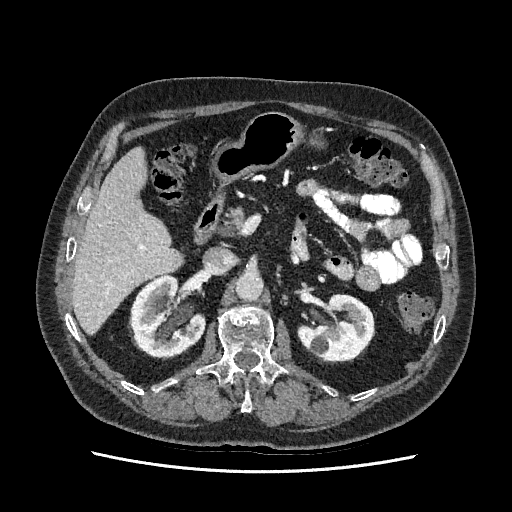
CT slice, Abdomen
The liver is located at [x1=73, y1=148, x2=182, y2=333]. 2 kidney regions are located at [x1=132, y1=276, x2=204, y2=356], [x1=299, y1=294, x2=373, y2=360].